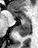 Image size 38x48. MR.
Posterior hippocampus: bounding box <box>17,20,30,36</box>.
Anterior hippocampus: bounding box <box>20,15,29,19</box>, <box>15,13,17,14</box>.